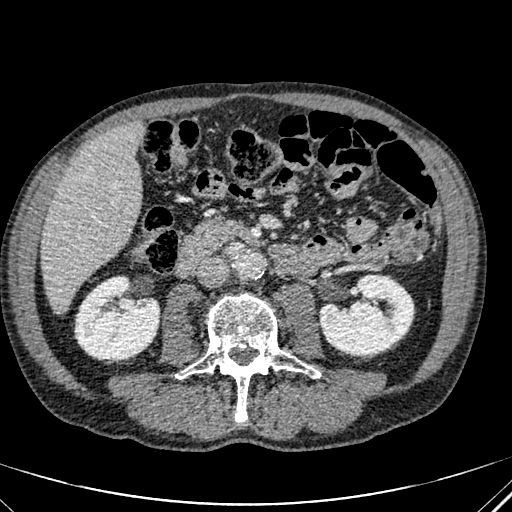 CT slice. Image size 512x512. {"liver": ["[40, 121, 142, 312]"], "kidney": ["[321, 275, 413, 354]", "[75, 277, 158, 358]"]}